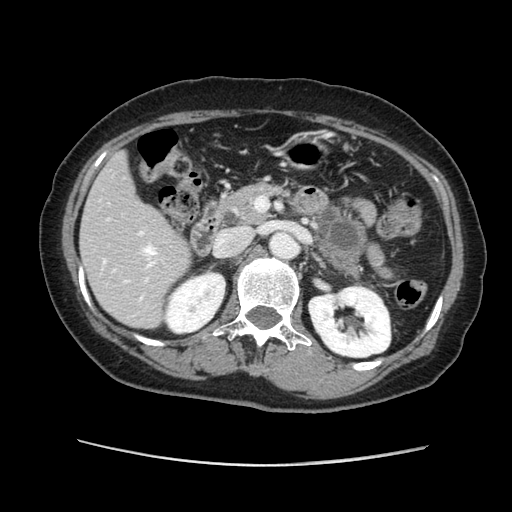
CT

{"pancreatic_tumor": ["[316, 207, 362, 252]"], "pancreas": ["[213, 182, 368, 283]"]}